FLAIR MRI.
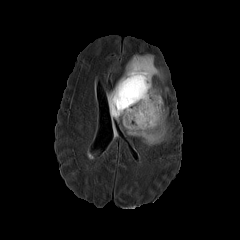
T1-weighted MRI.
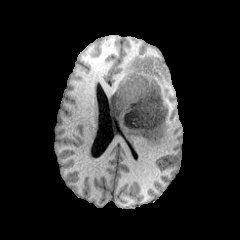
Post-contrast T1-weighted MRI.
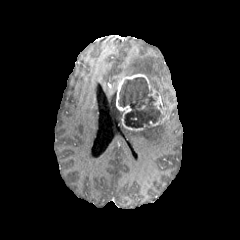
T2-weighted MRI.
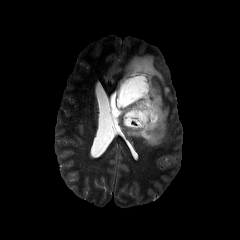
Image size 240x240; Brain
edema: 107 86 123 119, 126 119 167 146, 124 54 161 84 | enhancing tumor: 116 74 166 130 | non-enhancing tumor core: 118 77 164 128